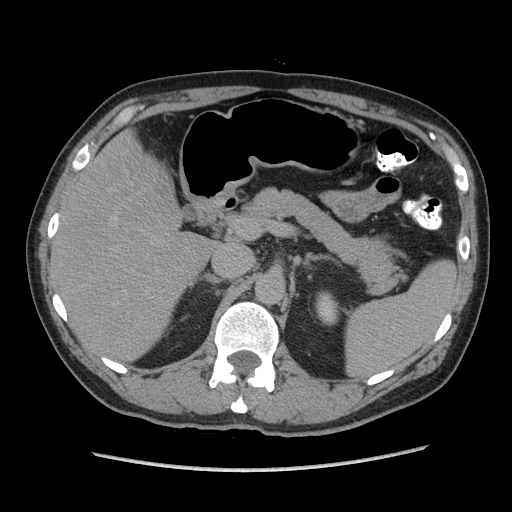

CT scan slice

* pancreas: (241,187,407,295)